FLAIR MR.
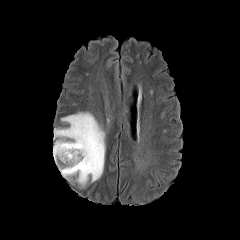
T1-weighted magnetic resonance.
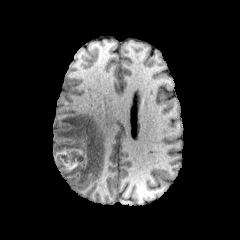
Post-contrast T1-weighted magnetic resonance.
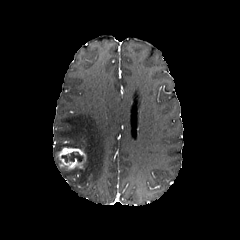
T2-weighted MR image.
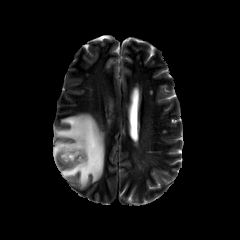
<segmentation>
  <edema>bbox=[52, 112, 105, 188]</edema>
  <non-enhancing_tumor_core>bbox=[69, 152, 82, 162]; bbox=[54, 155, 69, 171]</non-enhancing_tumor_core>
  <enhancing_tumor>bbox=[56, 147, 86, 170]</enhancing_tumor>
</segmentation>